CT image, Slice index 16
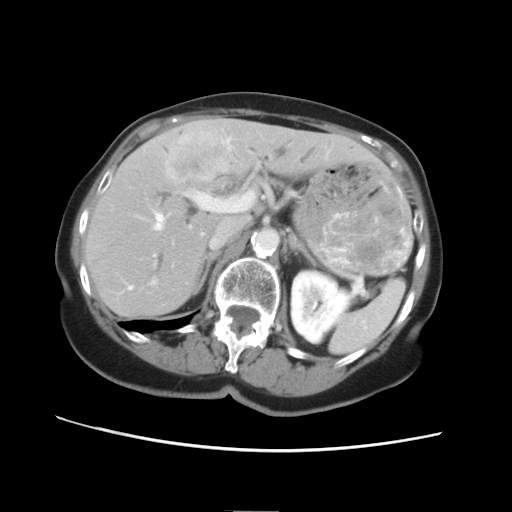 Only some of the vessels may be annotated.
2 hepatic vessel regions appear at {"x1": 157, "y1": 214, "x2": 162, "y2": 227}, {"x1": 185, "y1": 190, "x2": 255, "y2": 212}. The liver tumor lies within {"x1": 165, "y1": 123, "x2": 231, "y2": 181}.